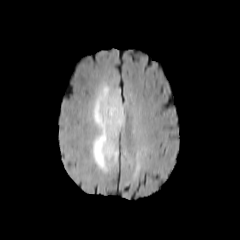
FLAIR MR image.
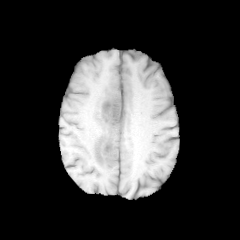
T1-weighted MRI.
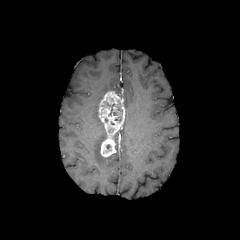
Post-contrast T1-weighted MR.
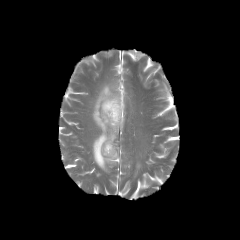
T2-weighted MR image.
The non-enhancing tumor core appears at (x1=108, y1=103, x2=116, y2=116). The edema is bounded by (x1=92, y1=83, x2=119, y2=173). The enhancing tumor appears at (x1=98, y1=91, x2=125, y2=157).